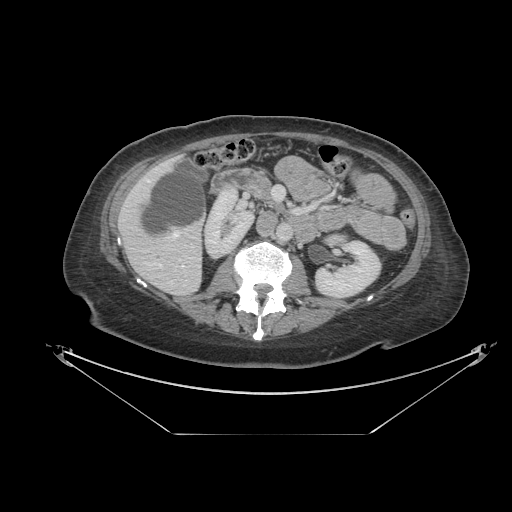
Computed tomography. Abdomen.
The pancreas is located at <box>255,182,280,209</box>.